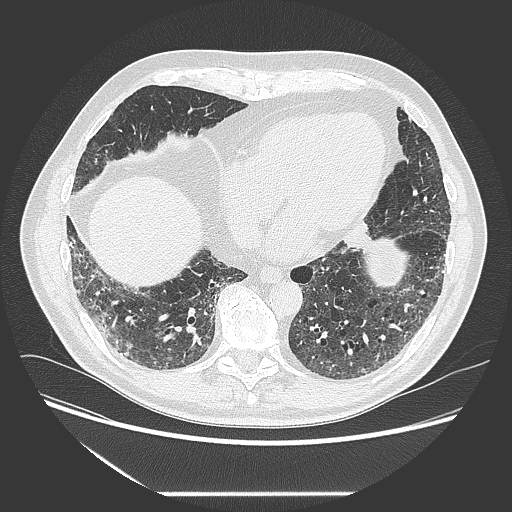 512x512 px, Chest, CT slice

The lung tumor appears at bbox=[332, 219, 371, 255].